FLAIR MR.
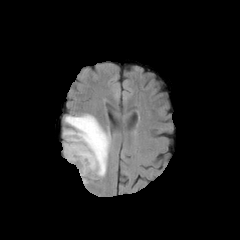
T1-weighted MR.
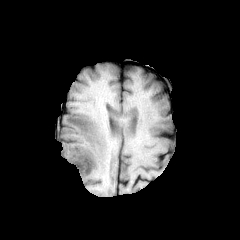
Post-contrast T1-weighted magnetic resonance.
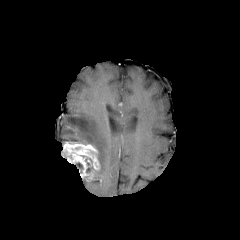
T2-weighted MRI.
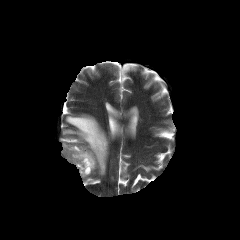
<segmentation>
  <edema>box(63, 114, 110, 175)</edema>
  <enhancing_tumor>box(63, 140, 99, 182)</enhancing_tumor>
</segmentation>